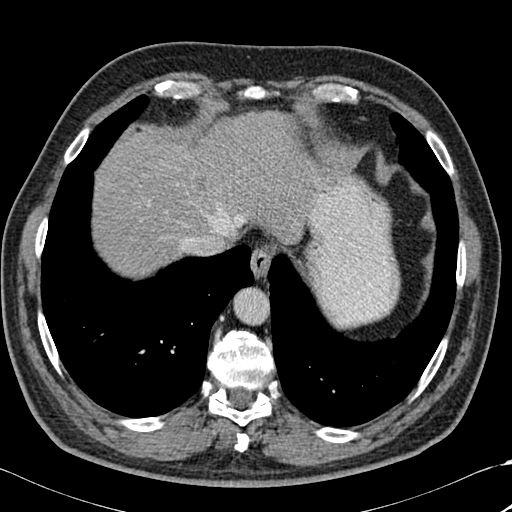

CT image, Image size 512x512
2 lung regions appear at bbox=[41, 95, 253, 417]; bbox=[268, 112, 458, 427]. The liver appears at bbox=[94, 112, 303, 275]. The hepatic lesion is at bbox=[196, 174, 206, 191]. 14 bone regions appear at bbox=[38, 314, 58, 370]; bbox=[65, 129, 88, 162]; bbox=[122, 417, 162, 431]; bbox=[203, 382, 211, 395]; bbox=[235, 433, 248, 451]; bbox=[456, 244, 465, 285]; bbox=[250, 87, 262, 98]; bbox=[416, 340, 446, 395]; bbox=[35, 219, 47, 255]; bbox=[343, 87, 358, 100]; bbox=[427, 132, 452, 173]; bbox=[208, 330, 276, 425]; bbox=[317, 428, 356, 442]; bbox=[155, 81, 182, 96].